Field of view 700x700 mm; Computed tomography; Slice 175 of 536

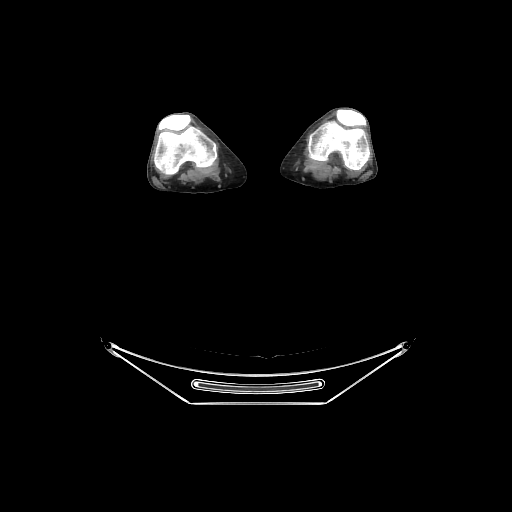
Annotated regions:
* bone: l=308, t=109, r=369, b=169; l=154, t=115, r=216, b=174